CT image
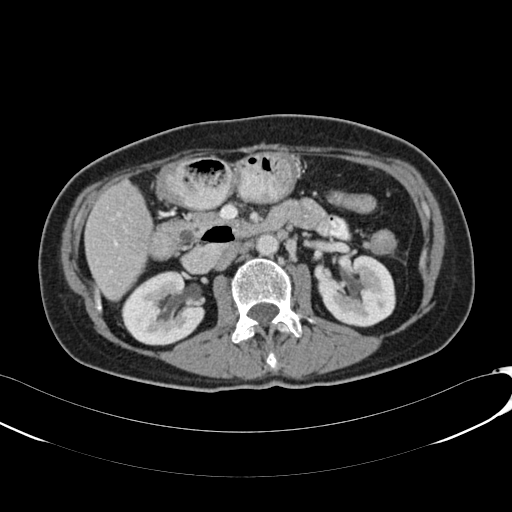

The liver lies within bbox(84, 181, 151, 299). 2 kidney regions appear at bbox(123, 272, 203, 343); bbox(318, 257, 394, 325).